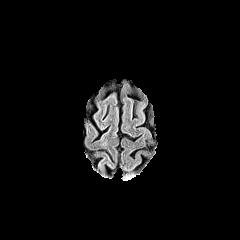
FLAIR MR.
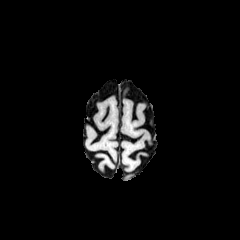
T1-weighted MR of the same slice.
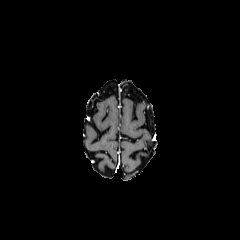
Post-contrast T1-weighted MRI.
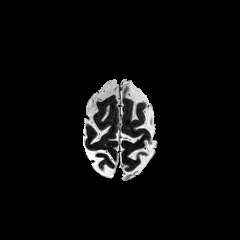
T2-weighted MR image of the same slice.
{"edema": ["l=121, t=174, r=135, b=180"]}